CT | Slice index 129 | 512x512

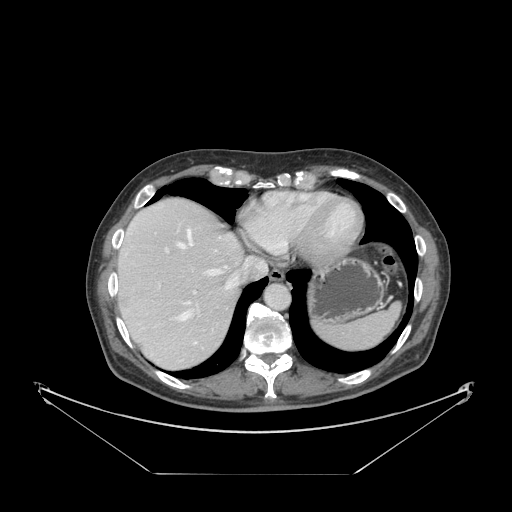

Spleen: x1=312, y1=303, x2=400, y2=351.